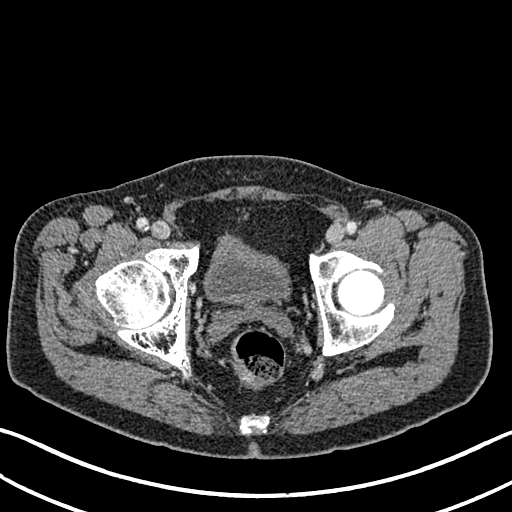

Computed tomography

Urinary bladder: bounding box 204,235,289,306.